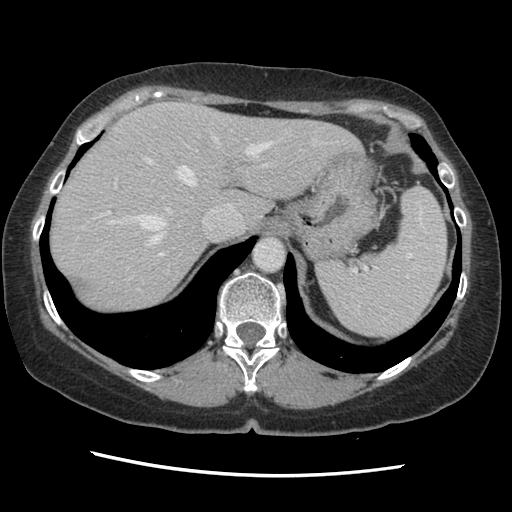
CT image, Liver
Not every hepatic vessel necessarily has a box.
{
  "hepatic_vessel": [
    {"x1": 100, "y1": 213, "x2": 103, "y2": 216},
    {"x1": 213, "y1": 136, "x2": 218, "y2": 142},
    {"x1": 145, "y1": 158, "x2": 152, "y2": 162},
    {"x1": 166, "y1": 207, "x2": 170, "y2": 212},
    {"x1": 147, "y1": 233, "x2": 161, "y2": 244},
    {"x1": 177, "y1": 166, "x2": 195, "y2": 184},
    {"x1": 158, "y1": 252, "x2": 163, "y2": 256},
    {"x1": 246, "y1": 140, "x2": 272, "y2": 156},
    {"x1": 312, "y1": 141, "x2": 315, "y2": 145},
    {"x1": 114, "y1": 179, "x2": 116, "y2": 187},
    {"x1": 105, "y1": 211, "x2": 110, "y2": 213},
    {"x1": 263, "y1": 164, "x2": 269, "y2": 166},
    {"x1": 82, "y1": 226, "x2": 85, "y2": 229},
    {"x1": 108, "y1": 215, "x2": 164, "y2": 230}
  ]
}